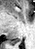 35x49 | MRI | Hippocampus
{
  "posterior_hippocampus": [
    "10, 37, 22, 44"
  ]
}